MRI 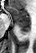

posterior hippocampus: 16,24,29,32 | anterior hippocampus: 9,7,29,23